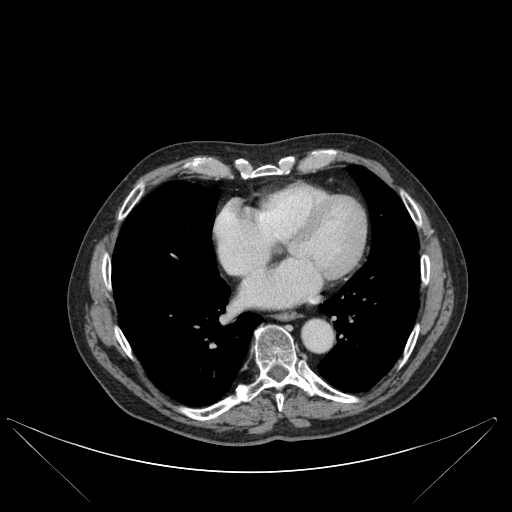 512x512 | Computed tomography | Chest
{"bone": ["left=186, top=159, right=202, bottom=166", "left=276, top=393, right=283, bottom=410", "left=119, top=189, right=139, bottom=218", "left=403, top=195, right=421, bottom=225", "left=181, top=325, right=357, bottom=420", "left=421, top=255, right=429, bottom=283", "left=242, top=166, right=283, bottom=178", "left=402, top=326, right=419, bottom=363", "left=115, top=328, right=131, bottom=356", "left=102, top=257, right=110, bottom=287"], "lung": ["left=318, top=165, right=419, bottom=391", "left=112, top=181, right=262, bottom=405"]}